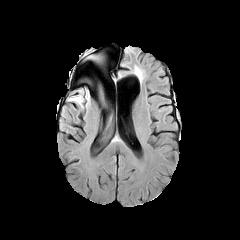
FLAIR MR image.
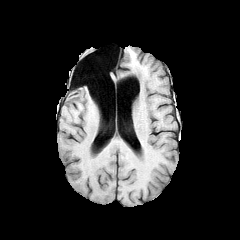
Same slice, T1-weighted MR image.
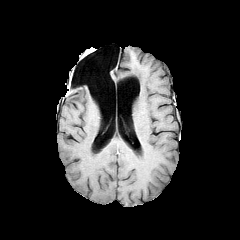
Post-contrast T1-weighted magnetic resonance of the same slice.
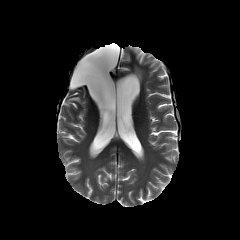
Same slice, T2-weighted MR image.
Annotated regions:
- edema: [68,90,90,107]